Abdomen, 512x512, CT image
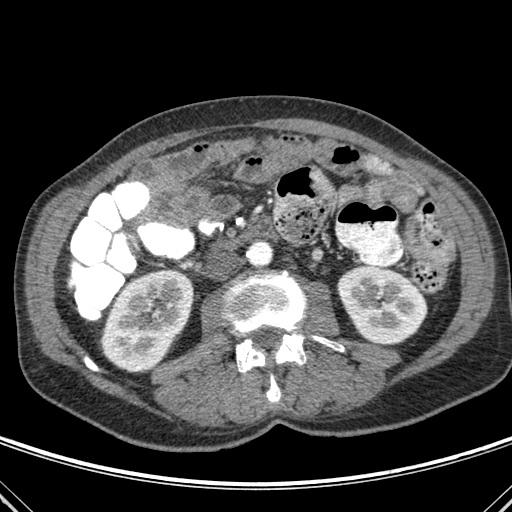 4 bone regions are located at [236,217,243,225], [84,356,98,370], [266,373,280,402], [224,271,344,372]. 2 kidney regions are bounded by [102,274,192,370], [338,266,426,343].